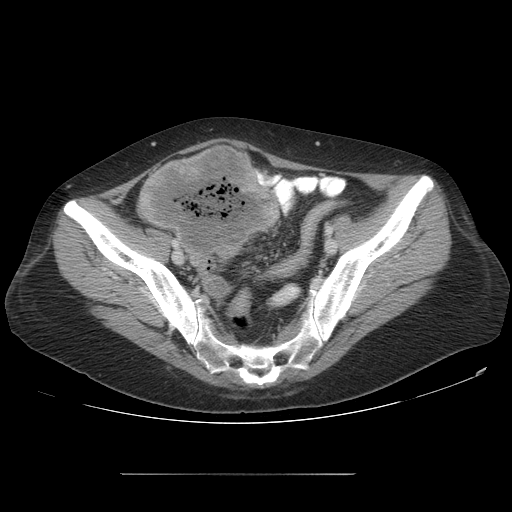 512x512 px | CT slice

The colon tumor lies within box=[138, 145, 278, 256].